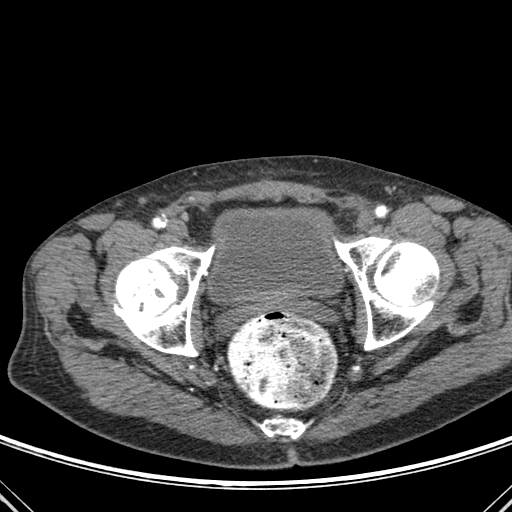
Computed tomography. Image size 512x512. Lower abdomen.
Urinary bladder — (208, 207, 345, 300).
Bone — (113, 246, 214, 356), (258, 418, 307, 438), (334, 233, 439, 350).